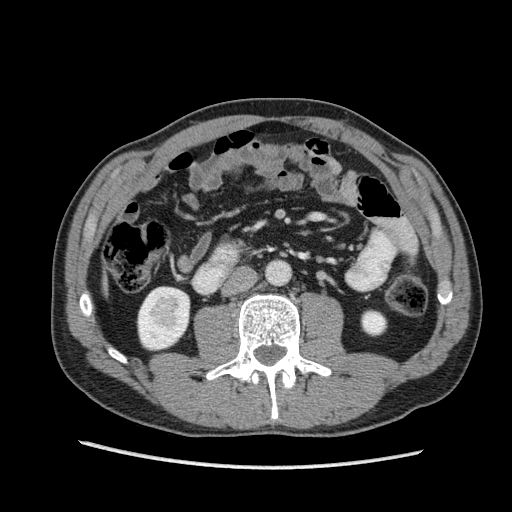 Computed tomography | Image size 512x512
2 kidney regions are bounded by (x1=363, y1=312, x2=384, y2=333), (x1=138, y1=287, x2=189, y2=348).